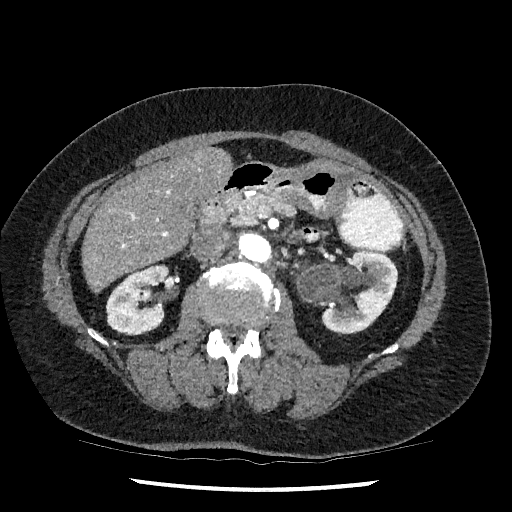 Computed tomography; Liver
Kidney at 106 266 176 334, 322 251 397 333.
Liver at 81 148 232 291, 308 163 342 172.